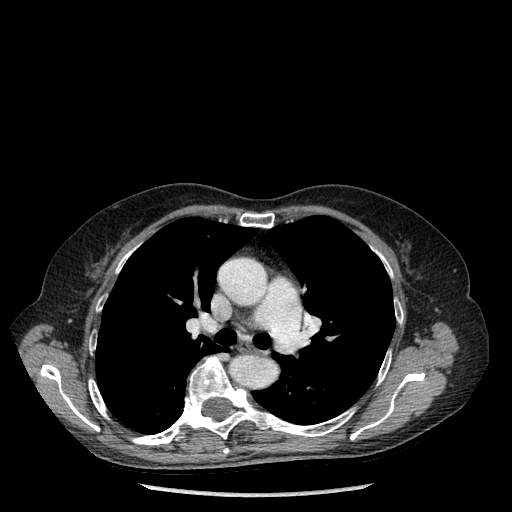

Chest, CT image

11 bone regions are located at bbox=[96, 295, 104, 311]; bbox=[376, 250, 393, 277]; bbox=[350, 371, 425, 440]; bbox=[377, 350, 391, 385]; bbox=[131, 356, 354, 445]; bbox=[240, 212, 274, 227]; bbox=[115, 250, 132, 273]; bbox=[89, 334, 96, 352]; bbox=[39, 363, 99, 431]; bbox=[88, 379, 108, 418]; bbox=[394, 299, 403, 323]. 3 lung regions are located at bbox=[252, 216, 395, 424]; bbox=[96, 217, 255, 434]; bbox=[253, 333, 270, 349].